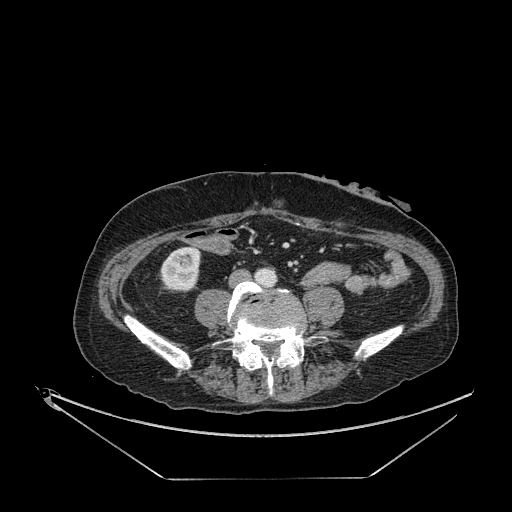

CT slice
Segmented structures:
• kidney: left=161, top=247, right=199, bottom=290